512x512, Computed tomography

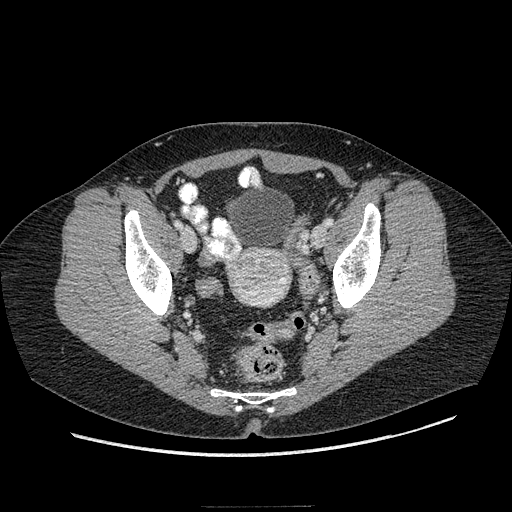
Colon tumor: 239 346 262 380.